MR image; Slice 70 of 130; Heart

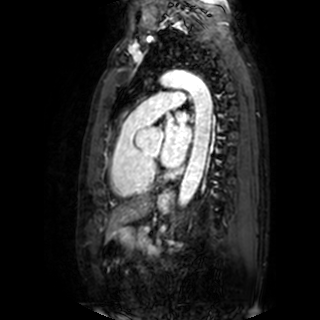
Left atrium: x1=161, y1=112, x2=191, y2=168.